CT image, Liver 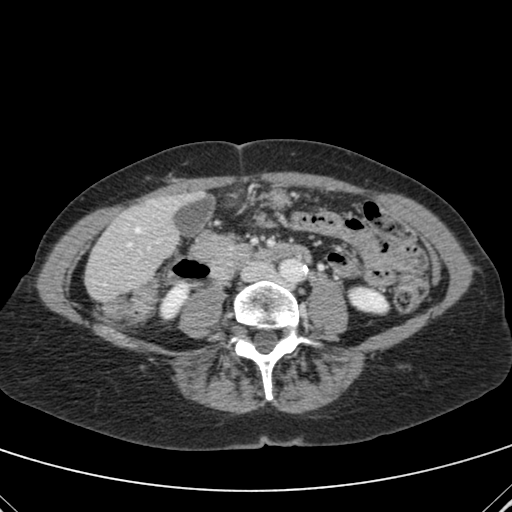

Annotated regions:
- kidney: (left=351, top=288, right=386, bottom=311), (left=162, top=284, right=187, bottom=317)
- liver: (left=86, top=193, right=195, bottom=301)